FLAIR magnetic resonance.
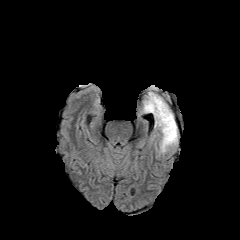
T1-weighted MR image.
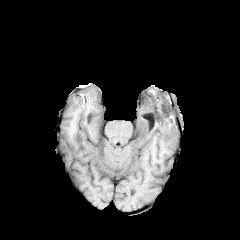
Post-contrast T1-weighted MRI.
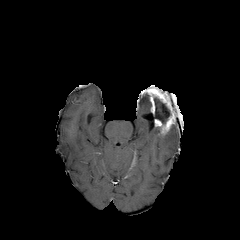
T2-weighted MR image.
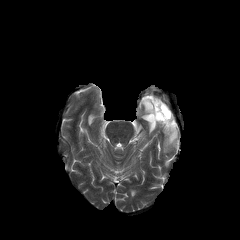
Brain
Non-enhancing tumor core: bounding box (159, 90, 169, 105), (144, 92, 151, 108), (150, 98, 170, 123).
Enhancing tumor: bounding box (154, 110, 175, 133), (146, 86, 169, 113).
Edema: bounding box (154, 126, 178, 154), (142, 100, 149, 113).